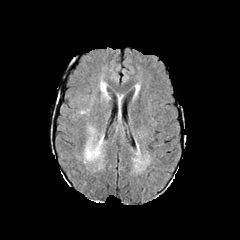
FLAIR MR image.
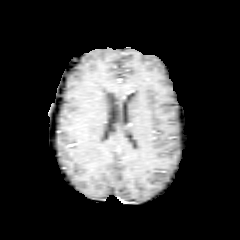
T1-weighted MR image.
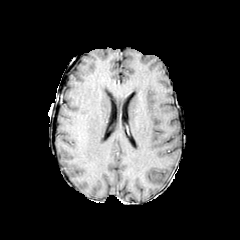
Same slice, post-contrast T1-weighted magnetic resonance.
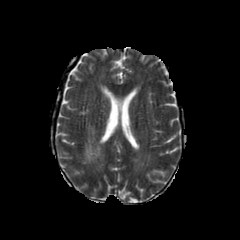
T2-weighted MRI.
Brain
Edema at (85,136,103,160).